Head. 240x240 px.
FLAIR MR image.
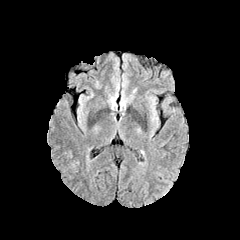
T1-weighted MRI.
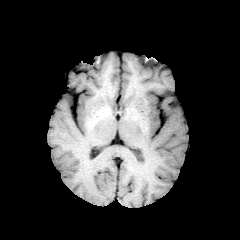
Post-contrast T1-weighted MR image.
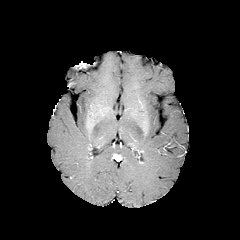
T2-weighted MR image.
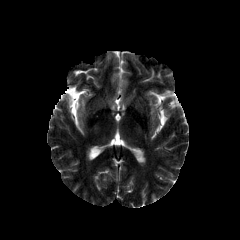
The edema appears at (left=149, top=98, right=156, bottom=122).